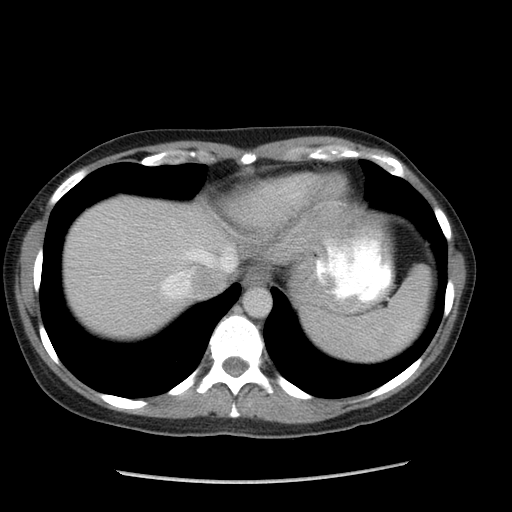

CT slice

Segmented structures:
• spleen: 302:268:430:362